Image size 512x512, CT image

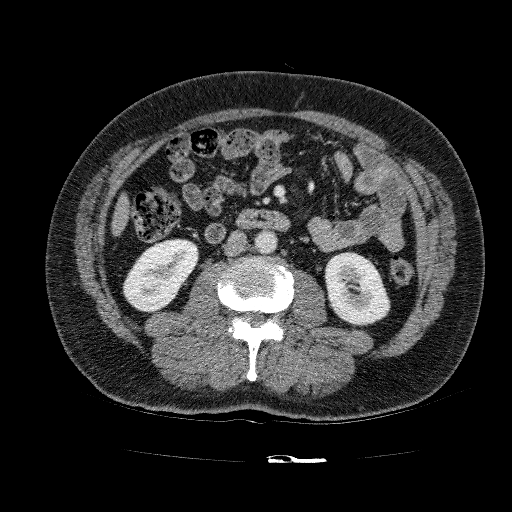
Liver at l=112, t=194, r=129, b=236.
Kidney at l=325, t=253, r=389, b=324; l=124, t=239, r=197, b=311.